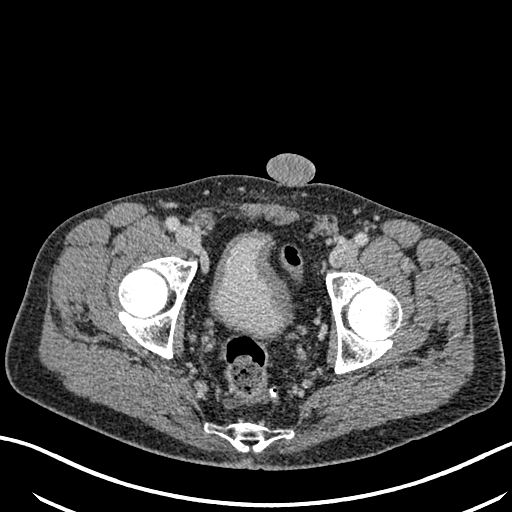
CT scan slice. Urinary bladder at bbox=[214, 234, 284, 334].